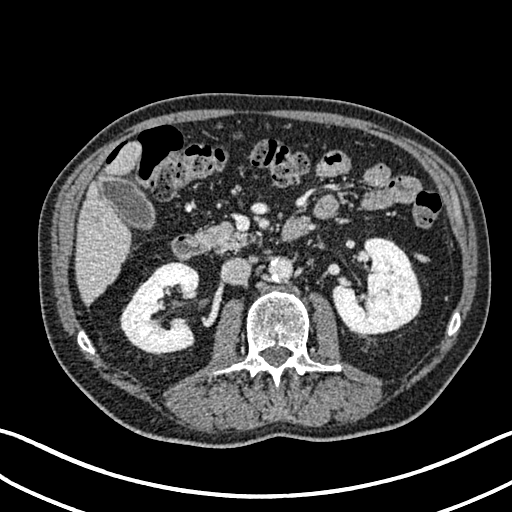
CT image; Image size 512x512
liver:
  - <bbox>105, 142, 141, 174</bbox>
  - <bbox>77, 182, 130, 306</bbox>
kidney:
  - <bbox>121, 263, 198, 352</bbox>
  - <bbox>333, 238, 420, 333</bbox>